Slice index 63 | CT scan slice
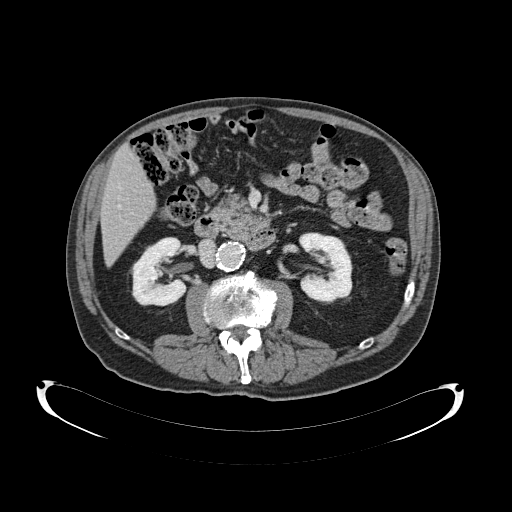 The pancreas lies within l=212, t=192, r=257, b=243.